Slice 226/908; CT scan slice; 512x512 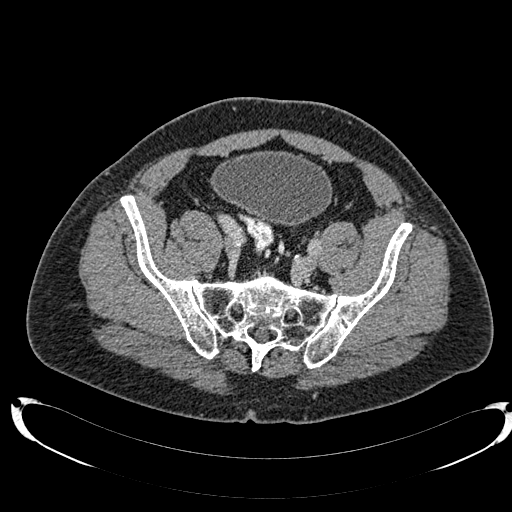 Urinary bladder at 212,151,332,226.